T2-weighted magnetic resonance.
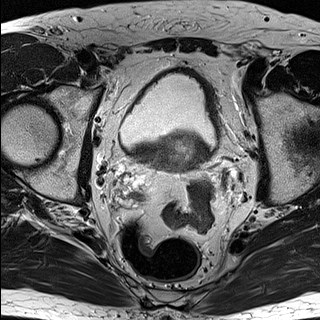
ADC MR.
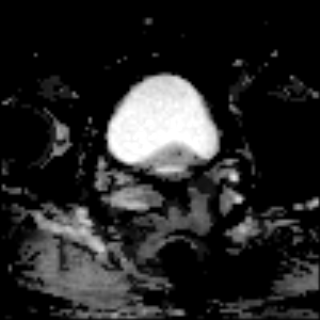
Prostate transition zone: bounding box region(167, 140, 194, 163).